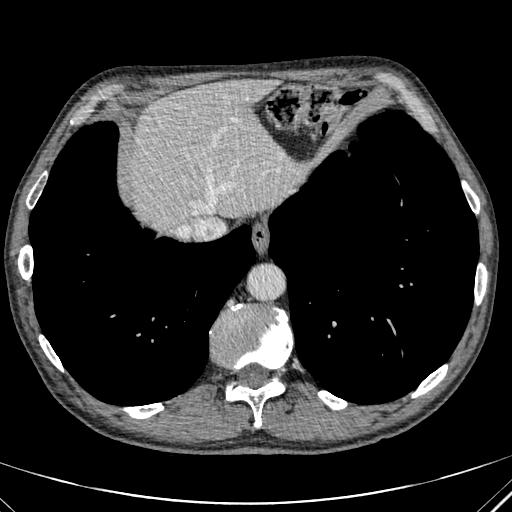 CT image. Liver.
<segmentation>
  <liver>box=[130, 79, 303, 231]</liver>
</segmentation>